CT image | Slice 401 of 683 | 512x512 px 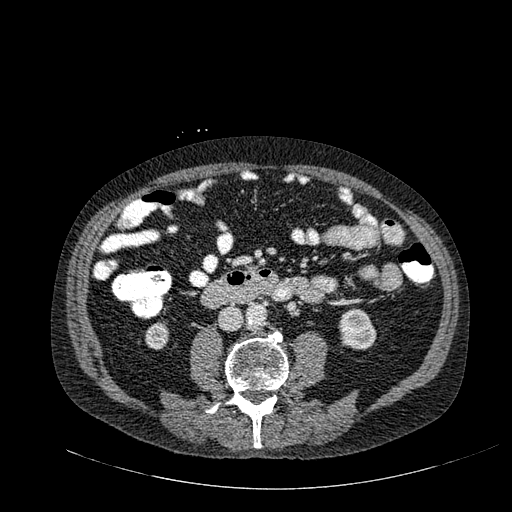

{
  "kidney": [
    "338:308:376:349",
    "145:322:168:349"
  ]
}